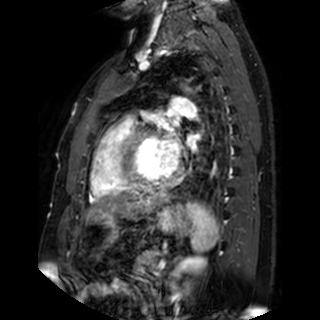

MR.

<segmentation>
  <left_atrium>[187, 135, 195, 149], [166, 135, 179, 160], [167, 110, 178, 119]</left_atrium>
</segmentation>